Abdomen, CT image, Slice 306 of 605 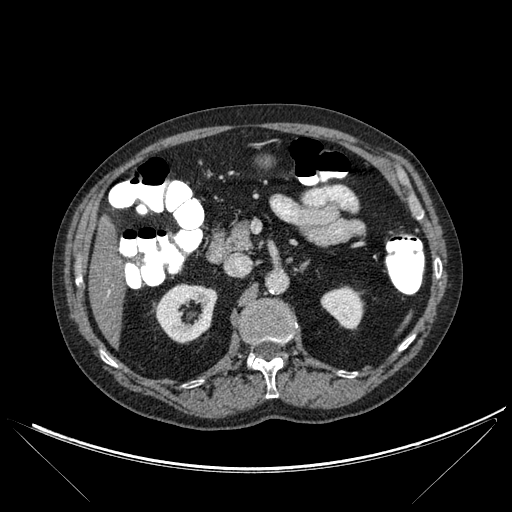

Liver — region(89, 218, 128, 345).
Bone — region(399, 335, 414, 350); region(434, 258, 441, 277); region(339, 371, 356, 377); region(248, 354, 284, 397); region(101, 352, 117, 366); region(240, 300, 297, 344); region(185, 381, 201, 387).
Kidney — region(321, 287, 362, 328); region(156, 284, 216, 342).